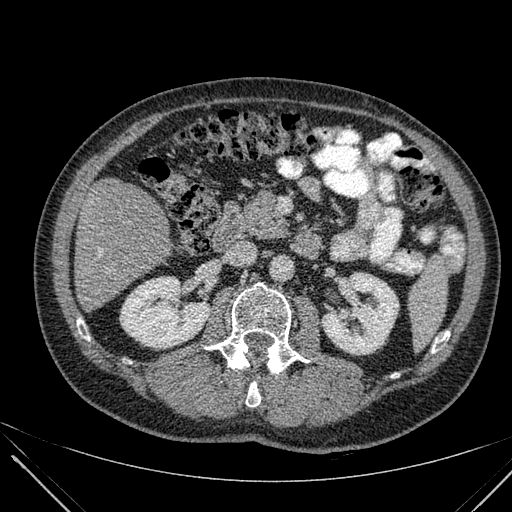 CT slice, 512x512 px

2 kidney regions appear at box=[322, 273, 398, 354]; box=[120, 277, 209, 347]. The liver is located at box=[74, 178, 174, 310].